Computed tomography, Slice 642 of 687 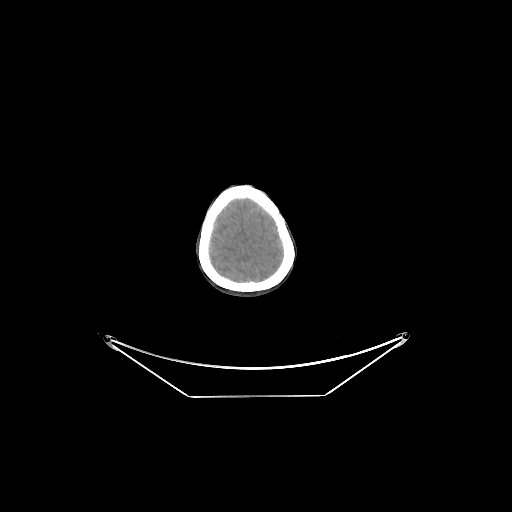 Segmented structures:
* brain: (210, 199, 283, 282)